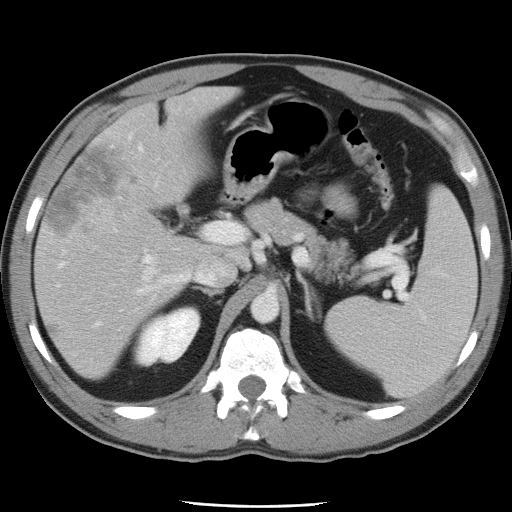 CT slice
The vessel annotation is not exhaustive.
Hepatic vessel = [164,276,186,282], [139,146,140,148], [139,289,143,293], [59,264,61,266], [144,256,150,262], [145,286,149,289], [207,223,241,241].